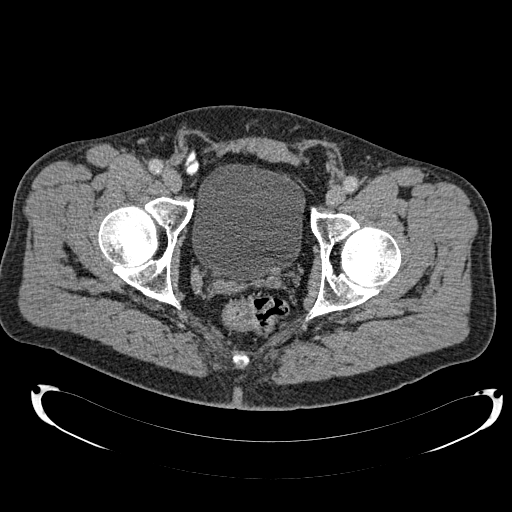 Pelvis, 512x512 px, CT image
{"urinary_bladder": ["[x1=192, y1=164, x2=305, y2=281]"]}